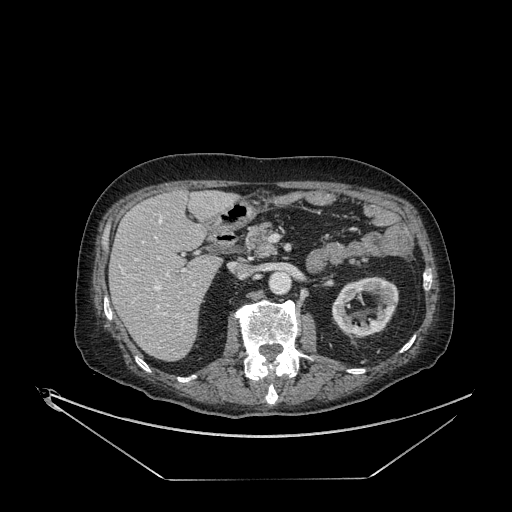 512x512 px. Liver. CT slice. Kidney: (left=332, top=277, right=397, bottom=337).
Liver: (left=109, top=191, right=237, bottom=361).